CT slice. Field of view 700x700 mm. Slice 294/560. 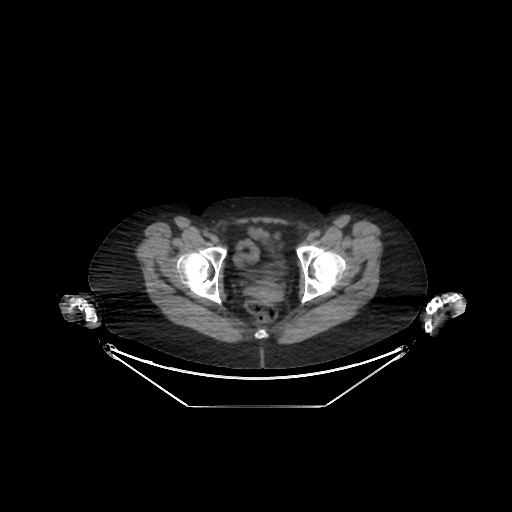
urinary bladder: box=[242, 230, 288, 281]